Field of view 36 mm wide, 1.00 mm slice spacing | 36x52 | MR image | Medial temporal lobe
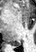
{
  "posterior_hippocampus": [
    "x1=11 y1=43 x2=20 y2=46"
  ]
}